Slice 265/519, Computed tomography
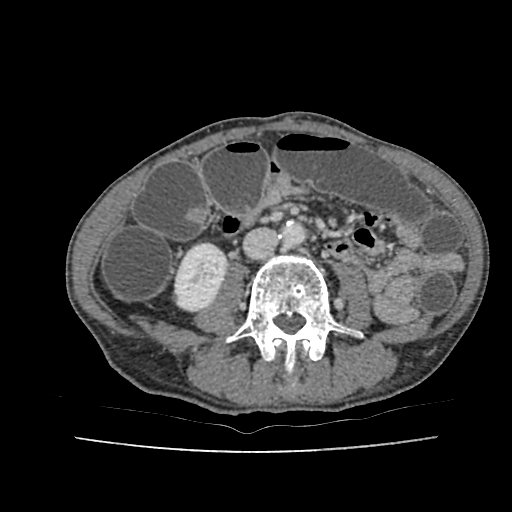 <segmentation>
  <kidney>box=[175, 244, 226, 310]</kidney>
</segmentation>